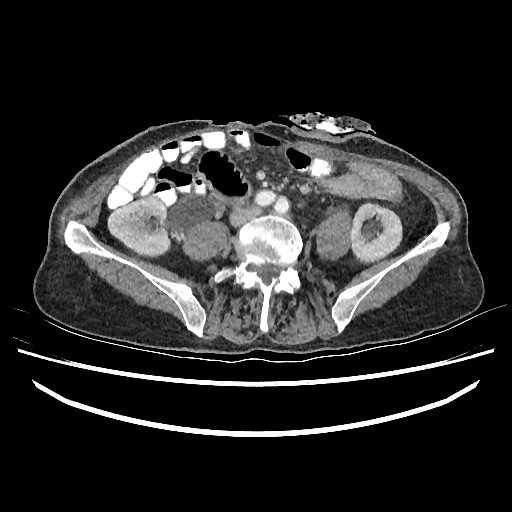

Computed tomography
Annotated regions:
• kidney: x1=360, y1=275, x2=380, y2=289; x1=108, y1=194, x2=169, y2=254; x1=350, y1=204, x2=401, y2=260